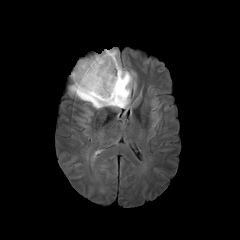
FLAIR MR.
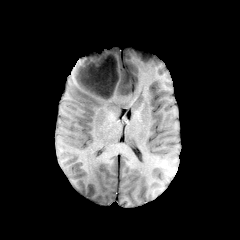
Same slice, T1-weighted MR.
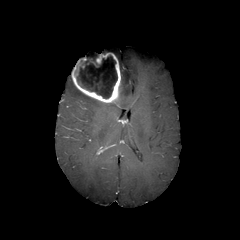
Post-contrast T1-weighted MR.
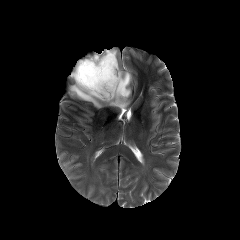
T2-weighted MRI.
Brain. 240x240.
The enhancing tumor lies within <box>71,53,120,104</box>. The edema lies within <box>69,48,135,111</box>. The non-enhancing tumor core is at <box>76,54,117,98</box>.